Liver, CT 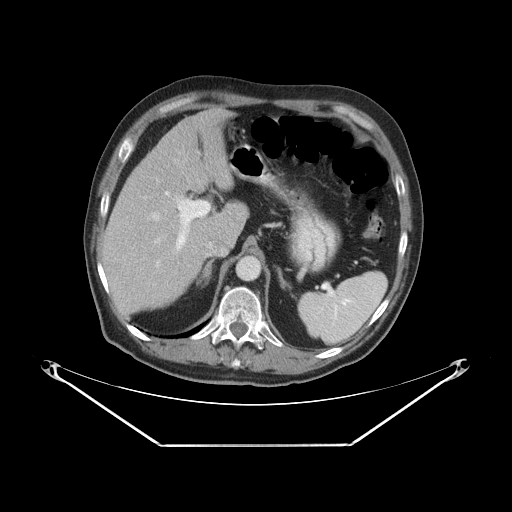

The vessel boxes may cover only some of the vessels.
Hepatic vessel — (x1=156, y1=261, x2=159, y2=266), (x1=143, y1=197, x2=147, y2=199), (x1=157, y1=179, x2=158, y2=182), (x1=153, y1=234, x2=166, y2=246), (x1=164, y1=190, x2=191, y2=251), (x1=148, y1=212, x2=159, y2=219).